FLAIR MRI.
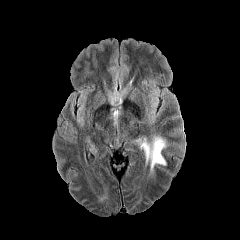
T1-weighted MRI.
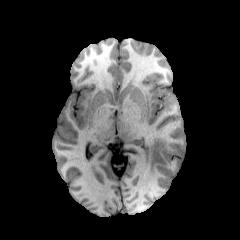
Post-contrast T1-weighted MRI.
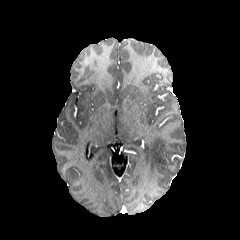
T2-weighted MR.
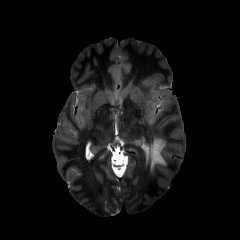
Head; 240x240
The edema is located at [144,136,166,171].